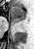
34x49 px; MR image; Medial temporal lobe

anterior hippocampus: l=11, t=6, r=27, b=22 | posterior hippocampus: l=20, t=23, r=24, b=24; l=19, t=27, r=22, b=28